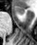

MRI slice
Annotated regions:
* anterior hippocampus: bbox=[15, 6, 24, 14]